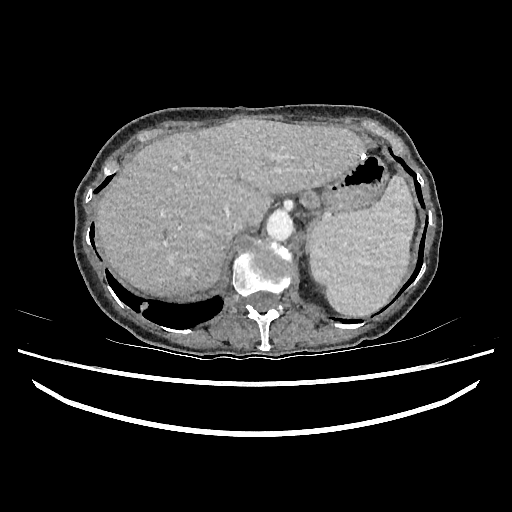

CT slice, Image size 512x512, Abdomen
<segmentation>
  <liver>region(99, 119, 364, 294)</liver>
</segmentation>